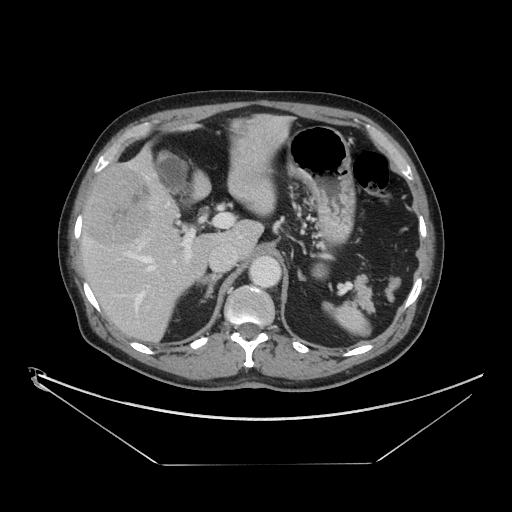
512x512 px. CT. Abdomen. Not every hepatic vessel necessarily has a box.
6 hepatic vessel regions appear at box(137, 243, 143, 250); box(134, 292, 144, 310); box(125, 252, 154, 270); box(183, 243, 190, 259); box(147, 286, 148, 287); box(173, 260, 175, 262). The liver tumor is bounded by box(84, 164, 153, 247).